FLAIR MR image.
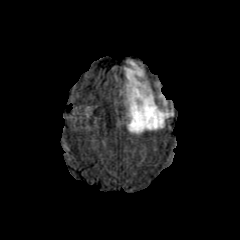
T1-weighted MR image.
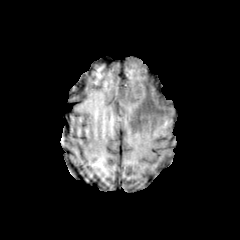
Post-contrast T1-weighted magnetic resonance.
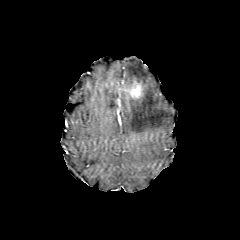
T2-weighted MRI.
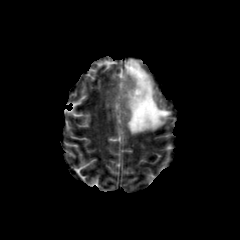
240x240
The enhancing tumor is located at region(125, 82, 142, 98). The edema lies within region(124, 60, 172, 133).